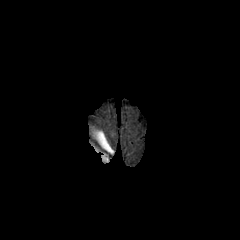
FLAIR MRI.
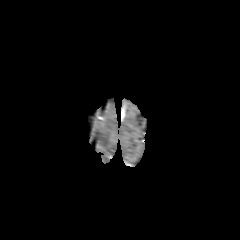
T1-weighted MR.
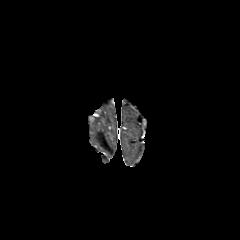
Post-contrast T1-weighted MRI of the same slice.
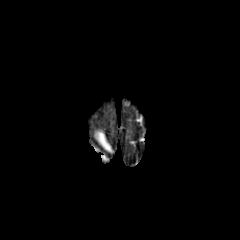
T2-weighted MR image.
240x240 px, Brain
{"edema": ["[95,131,113,153]"]}